FLAIR magnetic resonance.
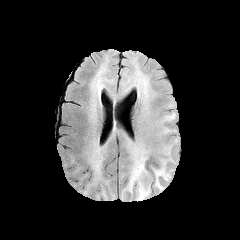
T1-weighted MRI.
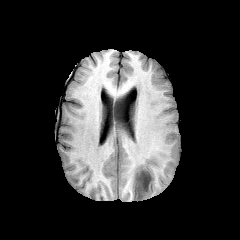
Post-contrast T1-weighted MR.
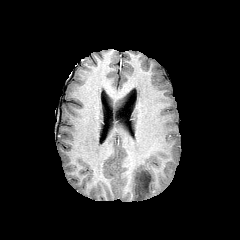
T2-weighted MR image.
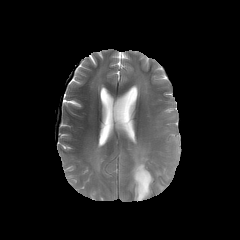
edema: 127,147,170,194; 134,178,152,199; 88,146,102,174 | non-enhancing tumor core: 134,168,151,195